Slice index 54. Liver. CT scan slice.

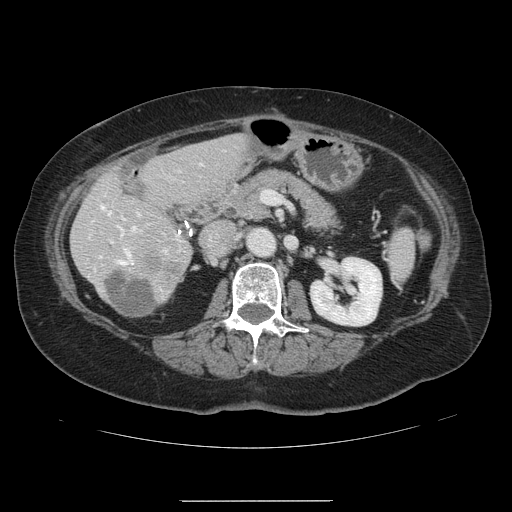 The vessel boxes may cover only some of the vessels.
2 liver tumor regions are bounded by <bbox>109, 272, 158, 314</bbox>, <bbox>143, 255, 185, 282</bbox>. 10 hepatic vessel regions are bounded by <bbox>100, 205, 104, 208</bbox>, <bbox>136, 213, 139, 215</bbox>, <bbox>130, 226, 136, 231</bbox>, <bbox>118, 246, 132, 263</bbox>, <bbox>119, 226, 122, 235</bbox>, <bbox>99, 255, 100, 257</bbox>, <bbox>200, 163, 202, 165</bbox>, <bbox>107, 211, 110, 213</bbox>, <bbox>162, 248, 166, 252</bbox>, <bbox>110, 240, 111, 241</bbox>.